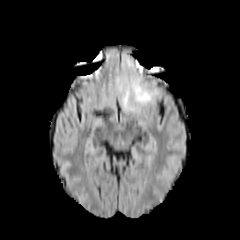
FLAIR MRI.
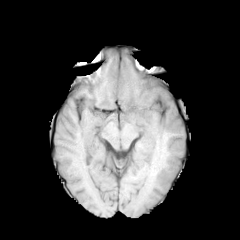
T1-weighted MR image.
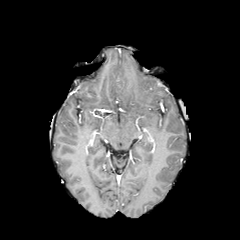
Same slice, post-contrast T1-weighted MRI.
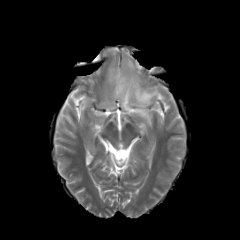
T2-weighted MR image.
240x240. Brain.
edema:
  - box(135, 86, 160, 107)
  - box(115, 58, 138, 107)